Slice 73/155; Brain; Image width 240 mm
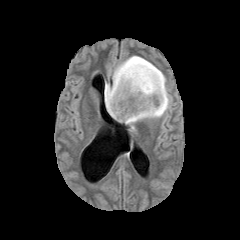
FLAIR MR image.
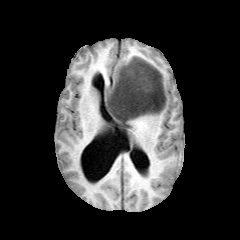
T1-weighted MRI of the same slice.
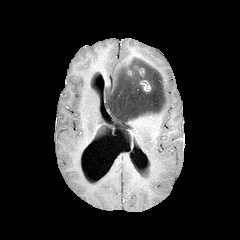
Post-contrast T1-weighted magnetic resonance.
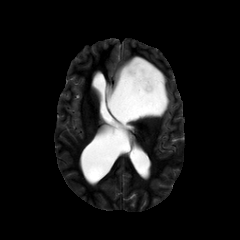
T2-weighted MR image of the same slice.
enhancing tumor: bbox=[140, 80, 151, 92] | edema: bbox=[104, 54, 172, 132] | non-enhancing tumor core: bbox=[106, 58, 166, 124]